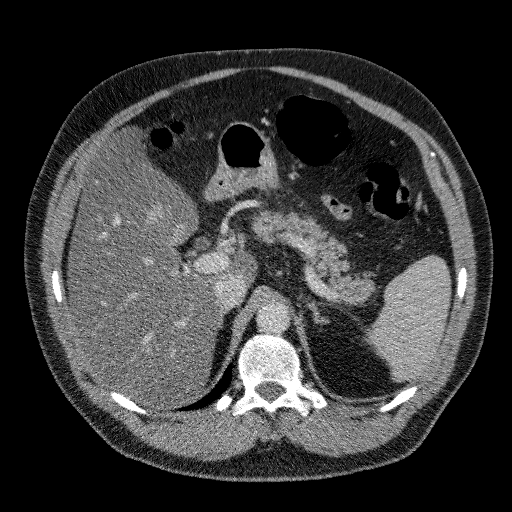

512x512 px, CT
{
  "liver": [
    "x1=67, y1=129, x2=255, y2=412"
  ]
}